Slice 187 of 212. Field of view 350x350 mm. Liver. CT slice.
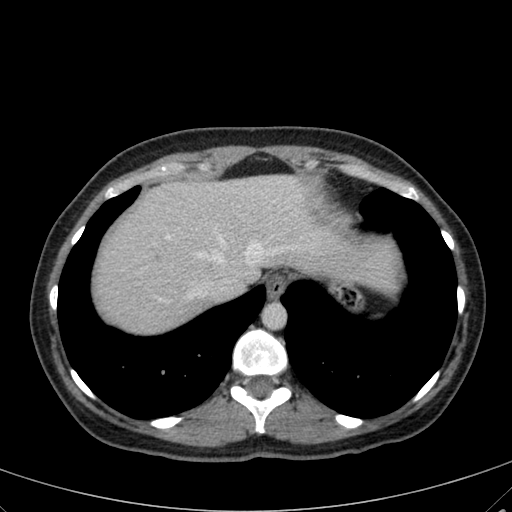

liver: x1=92 y1=174 x2=402 y2=334